FLAIR MRI.
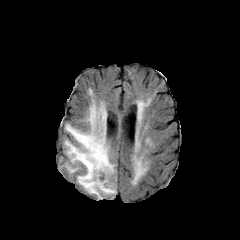
T1-weighted magnetic resonance.
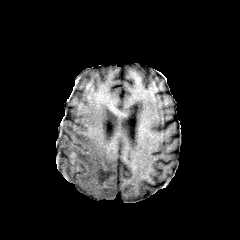
Post-contrast T1-weighted MR.
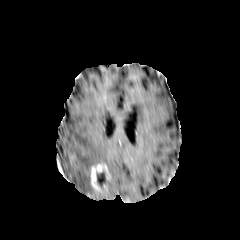
T2-weighted MR.
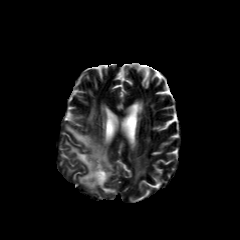
240x240, Brain
Findings:
- non-enhancing tumor core: 96:172:107:193
- edema: 64:100:116:199
- enhancing tumor: 90:164:110:191